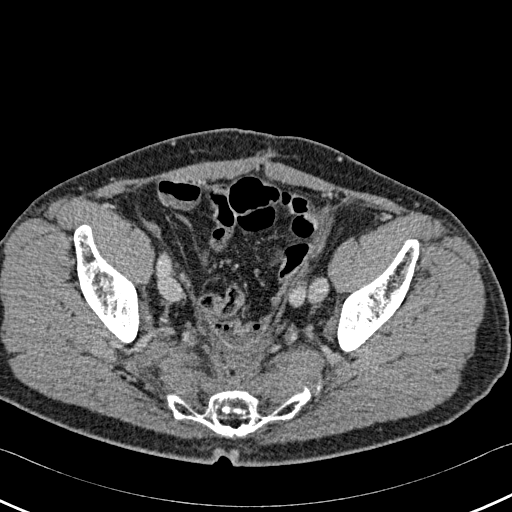

512x512 px. CT image. <segmentation>
  <bone>(168, 386, 318, 436), (74, 225, 138, 342), (337, 240, 419, 351)</bone>
</segmentation>